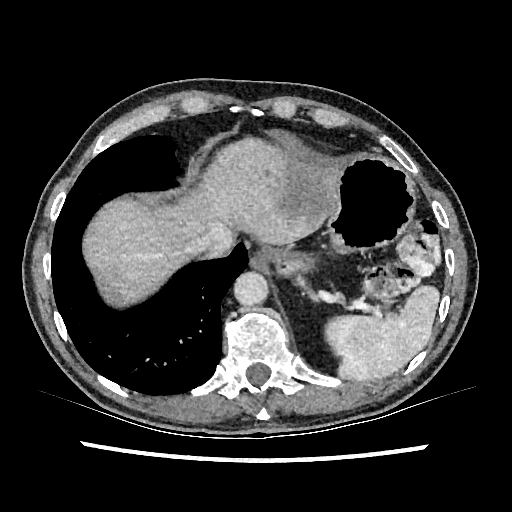
Liver, CT slice
Hepatic lesion = (274,172,336,225).
Liver = (328,190,336,214), (88,139,337,301).